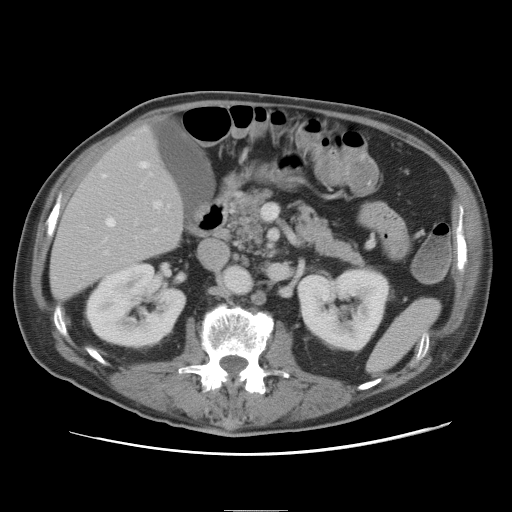

CT scan slice
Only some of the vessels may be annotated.
Hepatic vessel: {"x1": 105, "y1": 252, "x2": 107, "y2": 254}, {"x1": 154, "y1": 202, "x2": 161, "y2": 207}, {"x1": 103, "y1": 175, "x2": 106, "y2": 177}, {"x1": 141, "y1": 162, "x2": 147, "y2": 167}, {"x1": 107, "y1": 219, "x2": 115, "y2": 226}, {"x1": 143, "y1": 127, "x2": 148, "y2": 131}, {"x1": 155, "y1": 229, "x2": 157, "y2": 230}.